Computed tomography. 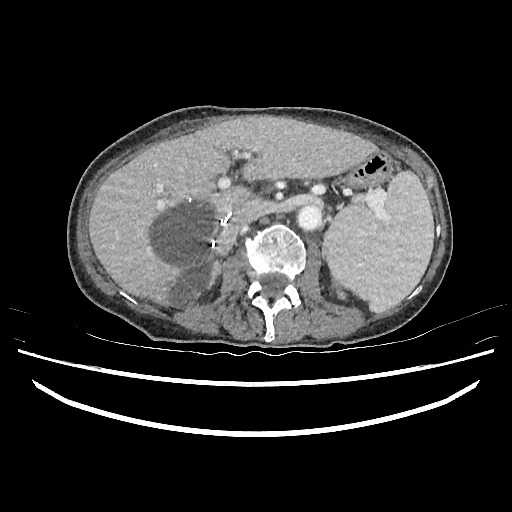 Hepatic lesion = l=152, t=203, r=219, b=306.
Liver = l=205, t=260, r=217, b=289; l=89, t=117, r=372, b=306.